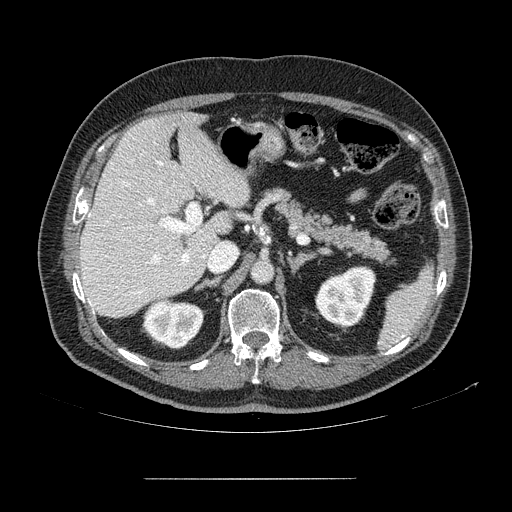 CT | Abdomen
Annotated regions:
- pancreas: [271,193,397,270]